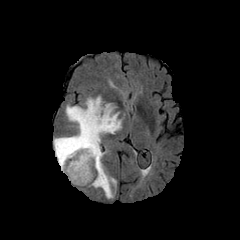
FLAIR MR image.
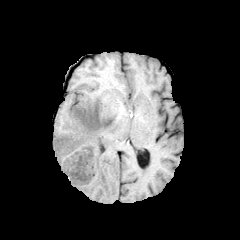
T1-weighted MR image.
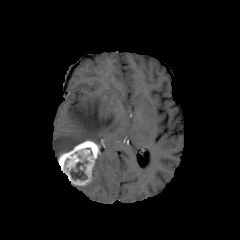
Post-contrast T1-weighted MR image of the same slice.
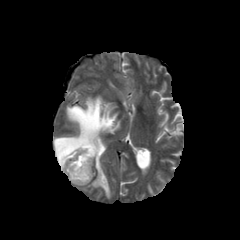
T2-weighted MR image.
240x240 px. Head.
2 edema regions are located at [53,96,121,158], [89,152,116,198]. The non-enhancing tumor core appears at [70,170,86,179]. The enhancing tumor appears at [58,140,100,186].